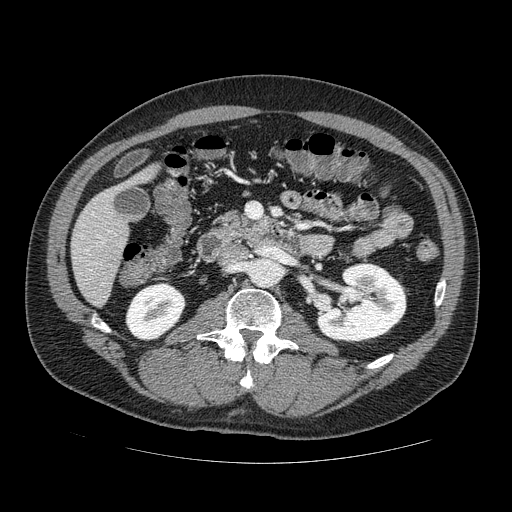
CT slice, Image size 512x512, Abdomen
{"pancreas": ["bbox=[218, 210, 275, 242]"]}